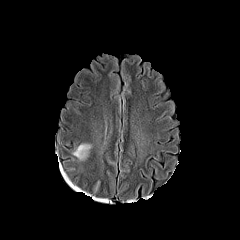
FLAIR MRI.
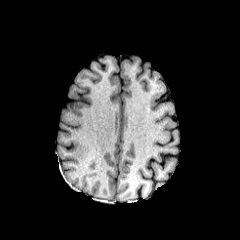
T1-weighted MR image.
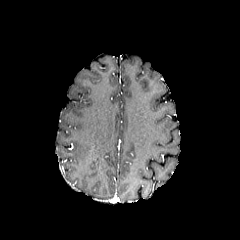
Post-contrast T1-weighted magnetic resonance.
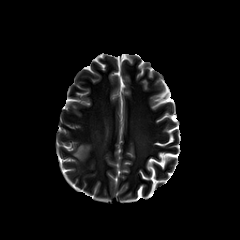
T2-weighted MR image.
Brain
Segmented structures:
- edema: box(72, 144, 92, 161)